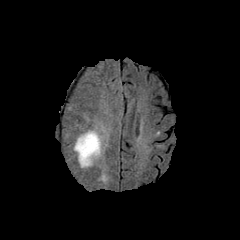
FLAIR MR image.
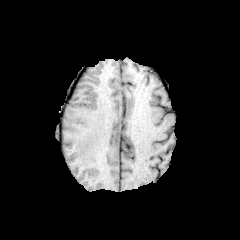
T1-weighted MR.
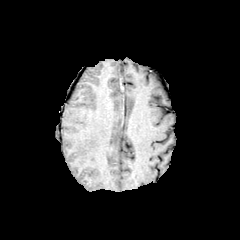
Post-contrast T1-weighted MRI.
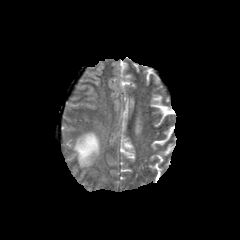
T2-weighted MR.
The edema is located at [73,130,101,167].